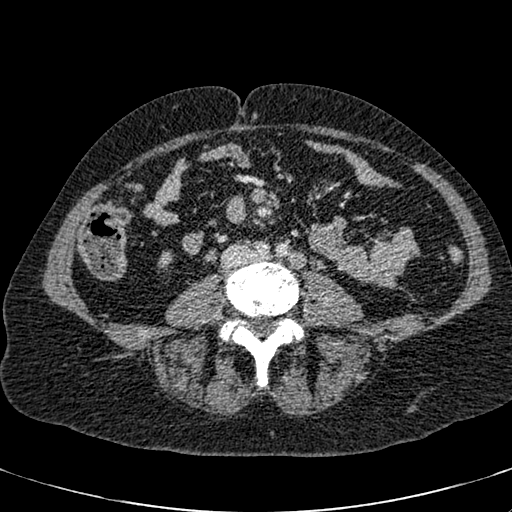
CT image | 512x512 | Abdomen
The kidney lies within x1=160, y1=253, x2=170, y2=266.